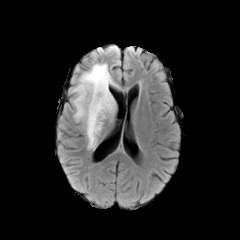
FLAIR MRI.
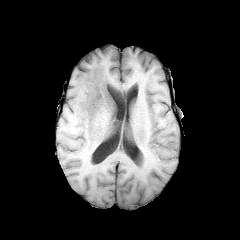
T1-weighted MRI.
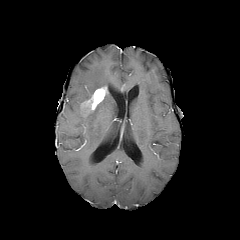
Post-contrast T1-weighted magnetic resonance.
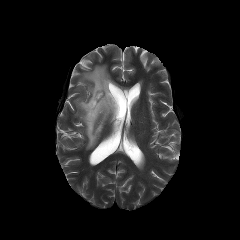
Same slice, T2-weighted magnetic resonance.
240x240 | Brain
Segmented structures:
* enhancing tumor: bbox(80, 86, 107, 113)
* edema: bbox(73, 63, 118, 149)